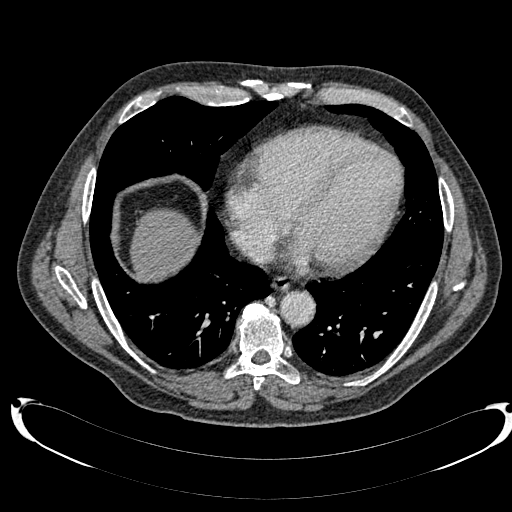

CT
liver: 130:210:196:280